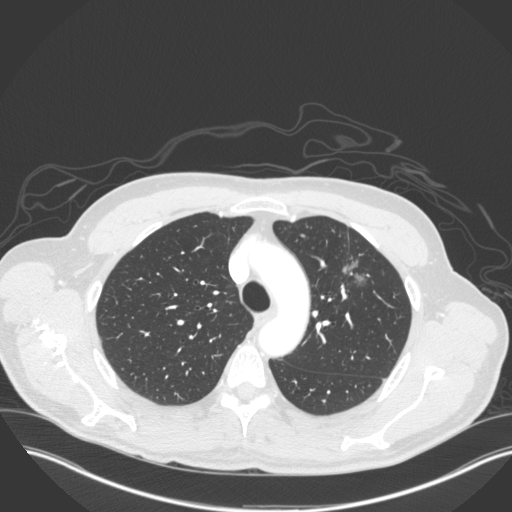 CT; Lung; 512x512 px

Annotated regions:
* lung tumor: box(342, 258, 369, 287)